Slice 144/217; CT slice
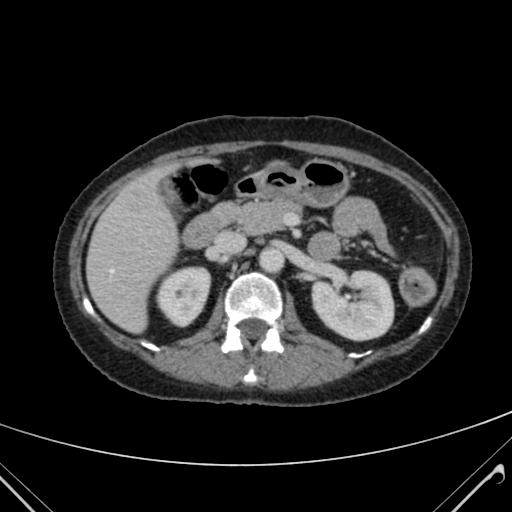
Kidney: bounding box [313,272,392,339], [159,269,207,323].
Liver: bounding box [86,165,176,329].